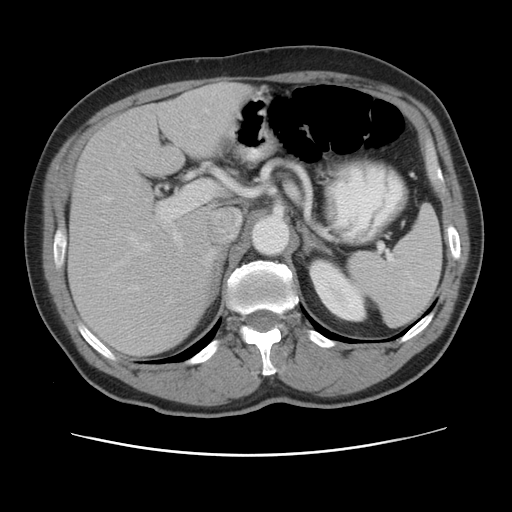
CT slice, 512x512 px, Abdomen
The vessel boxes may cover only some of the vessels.
<segmentation>
  <hepatic_vessel>(137,144,140,148), (146,199,147,200), (130,284,137,289), (173,230,181,242), (121,143,124,146), (102,196,110,200), (219,229,221,231), (163,164,165,168), (202,253,208,264), (190,124,197,127)</hepatic_vessel>
</segmentation>